CT scan slice.

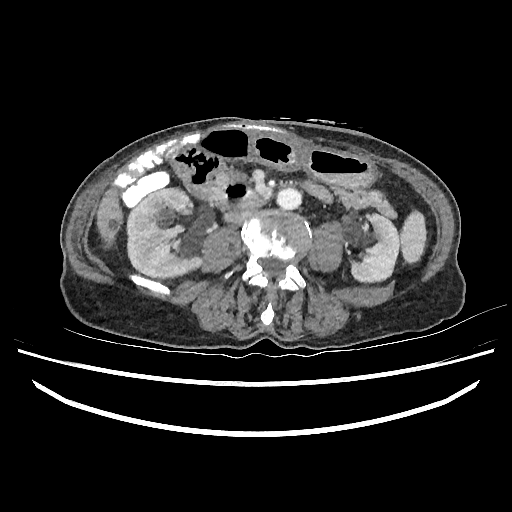 2 kidney regions appear at bbox=[127, 187, 201, 277]; bbox=[352, 214, 398, 281]. The hepatic lesion lies within bbox=[109, 220, 122, 229]. The liver is bounded by bbox=[98, 188, 122, 243].